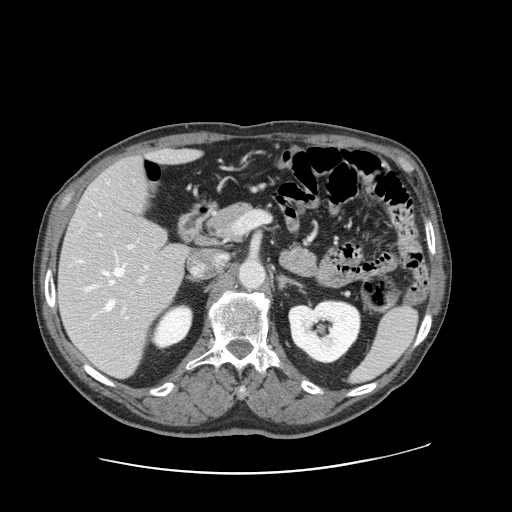 Liver. CT slice.
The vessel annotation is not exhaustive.
Hepatic vessel — x1=128 y1=245 x2=132 y2=248, x1=145 y1=266 x2=147 y2=267, x1=78 y1=261 x2=82 y2=261, x1=85 y1=286 x2=94 y2=291, x1=109 y1=280 x2=113 y2=284, x1=114 y1=265 x2=124 y2=275, x1=106 y1=301 x2=113 y2=309, x1=103 y1=271 x2=108 y2=274, x1=140 y1=277 x2=144 y2=281.